Field of view 500x500 mm. CT.
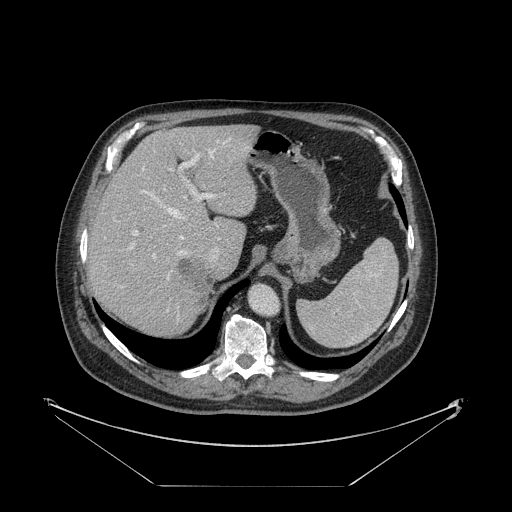 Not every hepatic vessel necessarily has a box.
Findings:
- hepatic vessel: x1=196 y1=154 x2=198 y2=157, x1=179 y1=236 x2=182 y2=238, x1=133 y1=231 x2=137 y2=234, x1=184 y1=180 x2=211 y2=199, x1=179 y1=160 x2=193 y2=169, x1=152 y1=253 x2=154 y2=257, x1=167 y1=275 x2=169 y2=277, x1=130 y1=243 x2=133 y2=247, x1=207 y1=148 x2=214 y2=155
- liver tumor: x1=176 y1=258 x2=211 y2=303